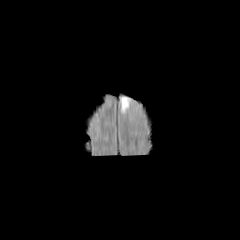
FLAIR MR image.
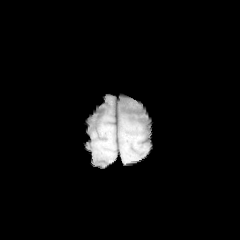
T1-weighted magnetic resonance of the same slice.
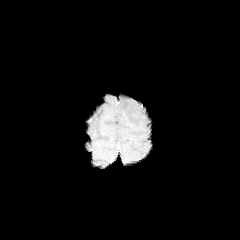
Post-contrast T1-weighted magnetic resonance of the same slice.
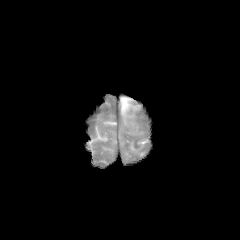
T2-weighted magnetic resonance.
{"edema": ["[x1=120, y1=96, x2=138, y2=113]"]}